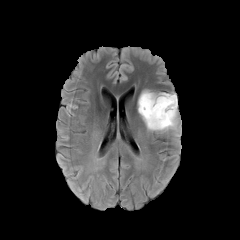
FLAIR magnetic resonance.
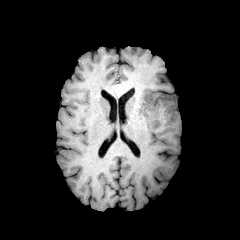
T1-weighted MR image.
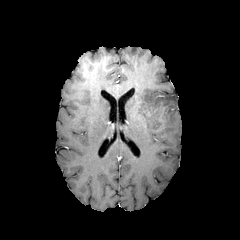
Post-contrast T1-weighted MR of the same slice.
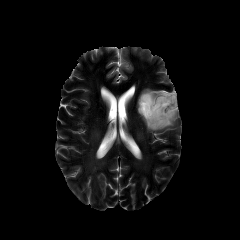
T2-weighted MRI.
Brain; Image size 240x240
Edema — <box>137,89,178,135</box>.
Non-enhancing tumor core — <box>142,93,174,123</box>.